CT, Image size 512x512 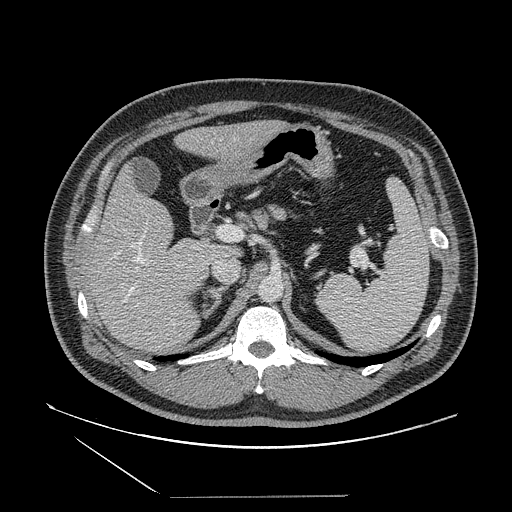 <segmentation>
  <pancreas>[236, 202, 303, 232]</pancreas>
</segmentation>